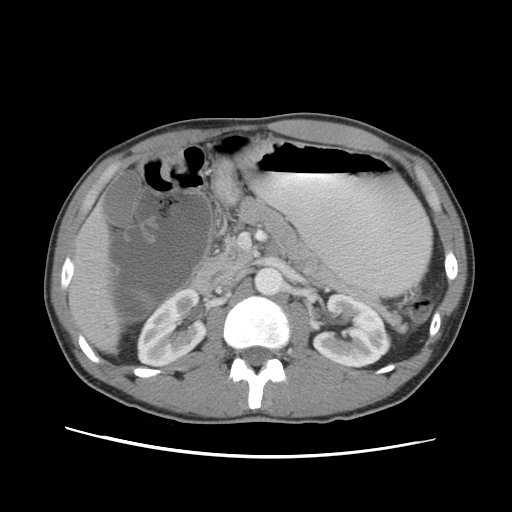

CT slice; Image size 512x512
Colon tumor: l=160, t=151, r=185, b=181.